512x512 px, CT image

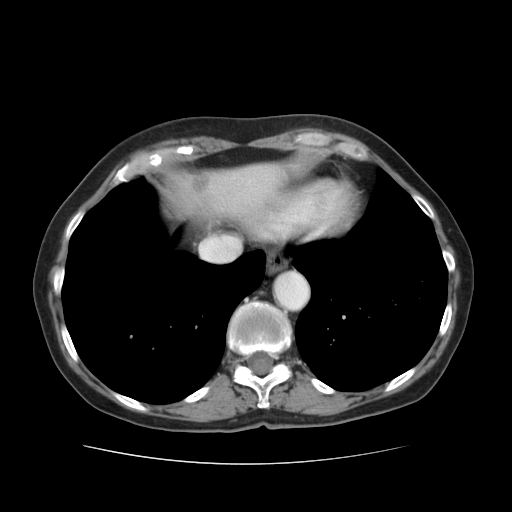 <segmentation>
  <liver><bbox>162, 160, 287, 217</bbox>, <bbox>291, 160, 312, 170</bbox></liver>
  <lung><bbox>61, 175, 265, 404</bbox>, <bbox>284, 169, 447, 391</bbox></lung>
  <liver_lesion><bbox>193, 175, 208, 190</bbox></liver_lesion>
  <bone><bbox>151, 155, 160, 165</bbox>, <bbox>54, 267, 63, 294</bbox>, <bbox>440, 304, 451, 335</bbox>, <bbox>227, 299, 291, 407</bbox>, <bbox>61, 326, 77, 360</bbox>, <bbox>308, 378, 335, 393</bbox>, <bbox>113, 168, 127, 180</bbox>, <bbox>412, 193, 434, 218</bbox>, <bbox>184, 387, 209, 402</bbox>, <bbox>443, 250, 454, 271</bbox>, <bbox>65, 210, 83, 241</bbox>, <bbox>384, 368, 415, 391</bbox>, <bbox>112, 392, 145, 410</bbox></bone>
</segmentation>